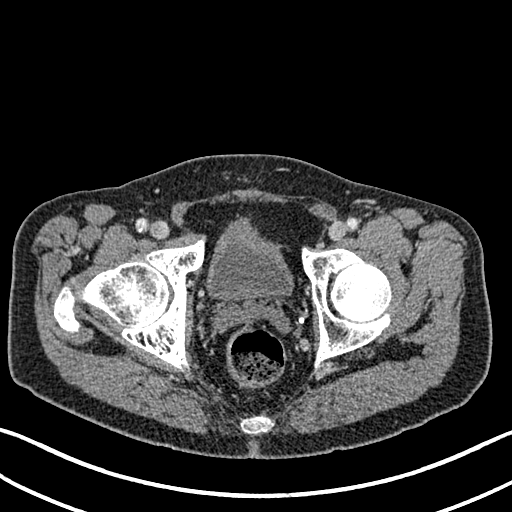 CT scan slice
The urinary bladder is located at (left=206, top=228, right=292, bottom=305).